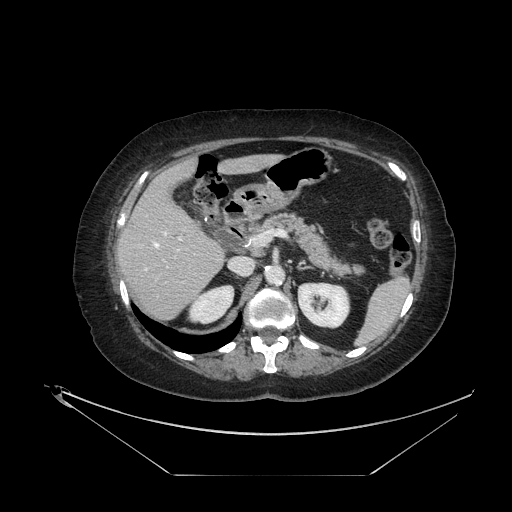
512x512 px | CT scan slice

2 pancreas regions are bounded by bbox=[253, 214, 364, 276]; bbox=[252, 245, 263, 256].